FLAIR magnetic resonance.
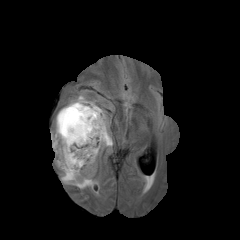
T1-weighted magnetic resonance.
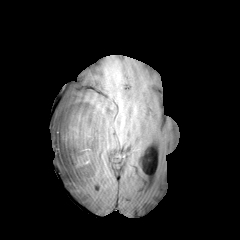
Post-contrast T1-weighted MRI.
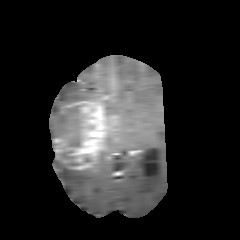
T2-weighted MR.
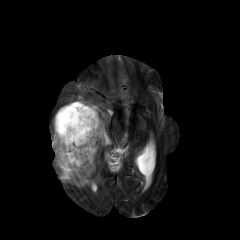
Head. 240x240 px.
non-enhancing_tumor_core:
  - bbox=[69, 139, 79, 146]
  - bbox=[57, 152, 78, 170]
  - bbox=[53, 106, 78, 138]
edema:
  - bbox=[105, 118, 112, 147]
  - bbox=[54, 157, 99, 188]
  - bbox=[52, 93, 87, 129]
enhancing_tumor:
  - bbox=[53, 101, 107, 169]